Head, Slice 109/155
FLAIR MRI.
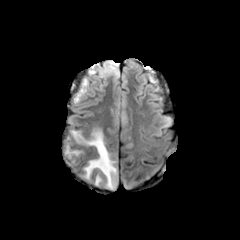
T1-weighted MR image.
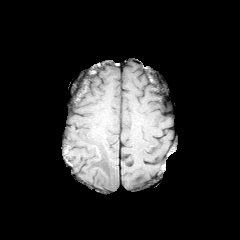
Post-contrast T1-weighted magnetic resonance.
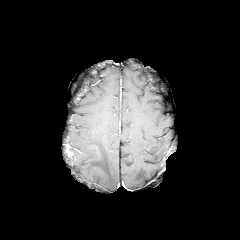
T2-weighted MR image.
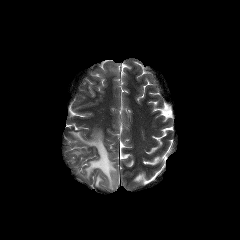
2 edema regions are located at <bbox>70, 129, 118, 189</bbox>, <bbox>102, 67, 119, 77</bbox>.